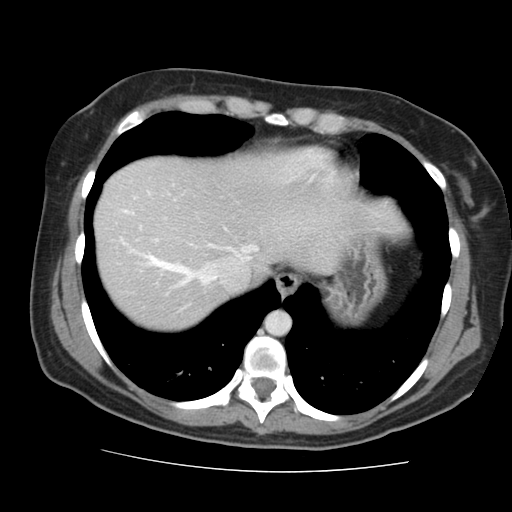

CT
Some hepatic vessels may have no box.
<segmentation>
  <hepatic_vessel>(145, 255, 199, 283), (202, 277, 214, 283), (243, 249, 244, 251)</hepatic_vessel>
</segmentation>